Slice 107 of 155 | 240x240 px
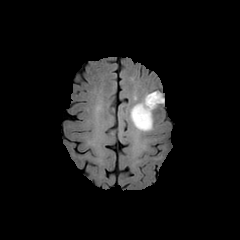
FLAIR MR image.
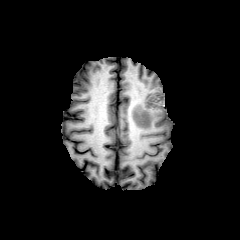
Same slice, T1-weighted MRI.
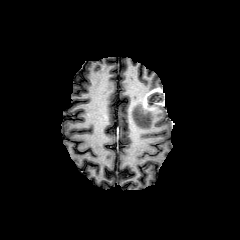
Post-contrast T1-weighted magnetic resonance of the same slice.
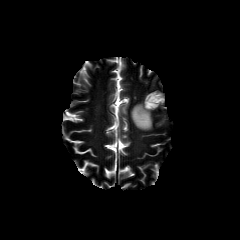
T2-weighted MRI.
Edema — 130, 96, 154, 131.
Enhancing tumor — 143, 88, 164, 110.
Non-enhancing tumor core — 148, 91, 163, 105.